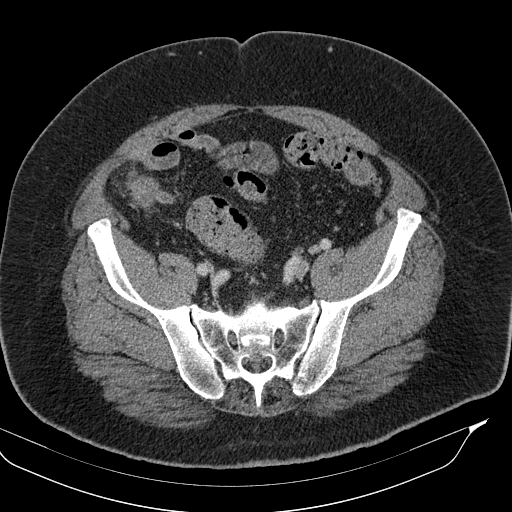
CT
{
  "colon_tumor": [
    "(left=130, top=178, right=156, bottom=194)"
  ]
}